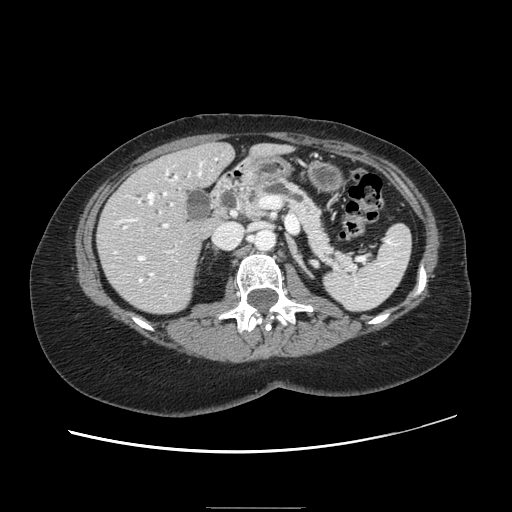 CT slice
The pancreas lies within l=240, t=179, r=355, b=272.